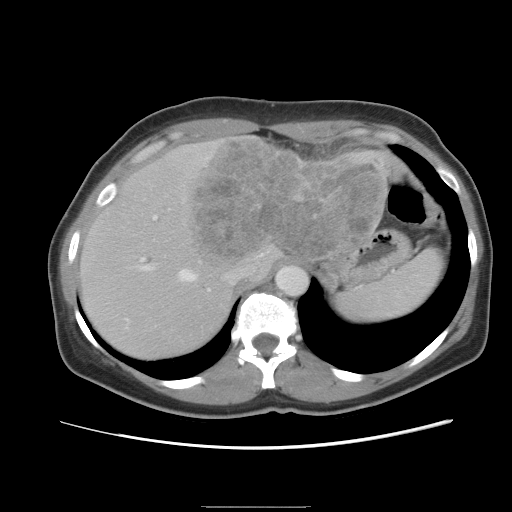 Liver. Computed tomography. 512x512.

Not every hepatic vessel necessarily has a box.
Hepatic vessel = bbox=[126, 318, 128, 323]; bbox=[222, 255, 262, 284]; bbox=[140, 265, 151, 269]; bbox=[140, 258, 143, 259]; bbox=[207, 288, 208, 289]; bbox=[178, 269, 195, 280]; bbox=[153, 216, 155, 218].
Liver tumor = bbox=[184, 139, 382, 268].